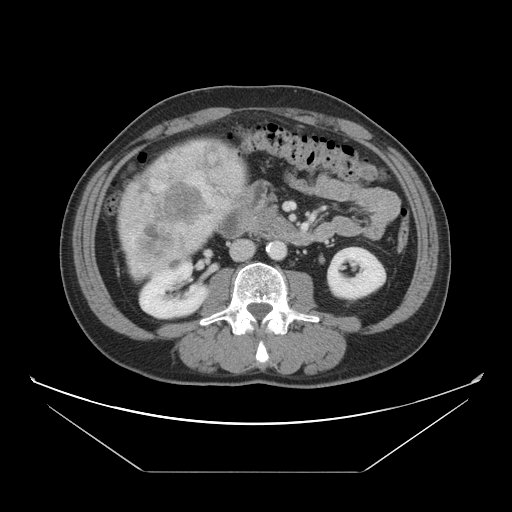

CT image

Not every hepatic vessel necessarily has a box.
<segmentation>
  <liver_tumor>l=122, t=141, r=245, b=275</liver_tumor>
</segmentation>